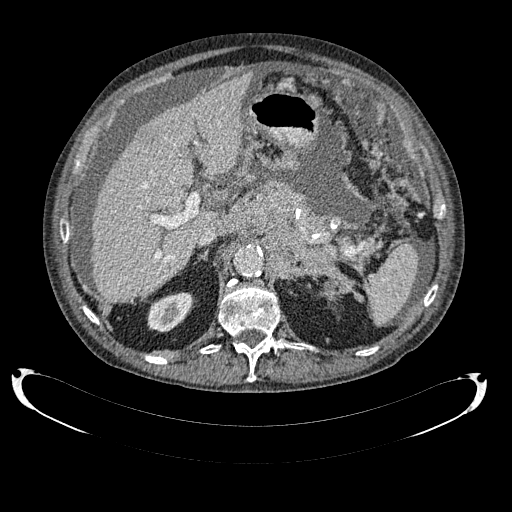
CT. Liver. hepatic_lesion:
  - 138, 126, 151, 141
kidney:
  - 148, 293, 191, 331
liver:
  - 214, 190, 226, 201
  - 92, 72, 252, 303